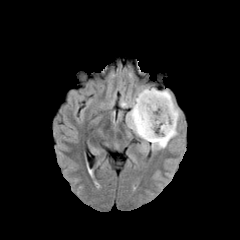
FLAIR MRI.
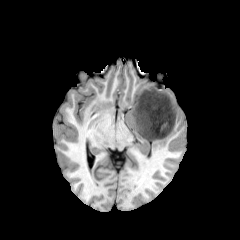
T1-weighted MR image.
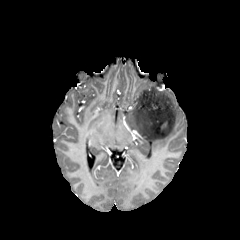
Post-contrast T1-weighted MRI of the same slice.
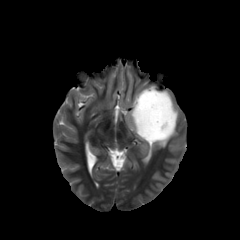
Same slice, T2-weighted magnetic resonance.
Head
The non-enhancing tumor core lies within bbox=[133, 88, 175, 143]. 2 edema regions appear at bbox=[136, 89, 180, 151]; bbox=[120, 87, 151, 129].